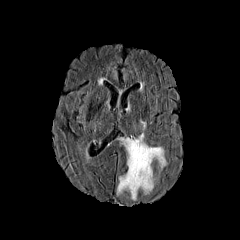
FLAIR MR.
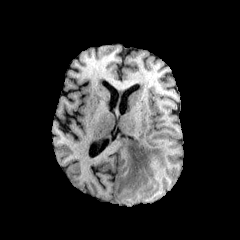
T1-weighted MRI.
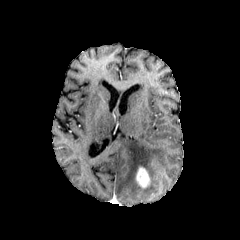
Post-contrast T1-weighted MR image of the same slice.
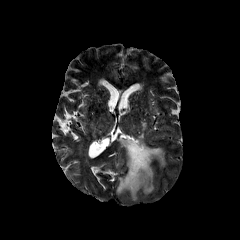
T2-weighted MR image of the same slice.
Brain
Findings:
• enhancing tumor: [136, 167, 150, 187]
• edema: [116, 120, 167, 201]